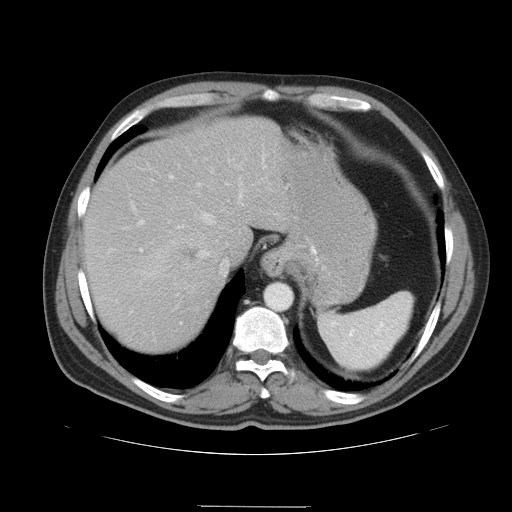
Abdomen; CT slice
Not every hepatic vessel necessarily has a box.
Liver tumor — box=[174, 238, 204, 270].
Hepatic vessel — box=[170, 176, 173, 179]; box=[138, 221, 143, 225]; box=[198, 184, 200, 185]; box=[179, 226, 183, 228]; box=[139, 249, 141, 251]; box=[132, 205, 135, 210]; box=[238, 177, 243, 204]; box=[203, 214, 215, 225]; box=[220, 259, 228, 275]; box=[204, 251, 208, 256]; box=[262, 151, 265, 168].